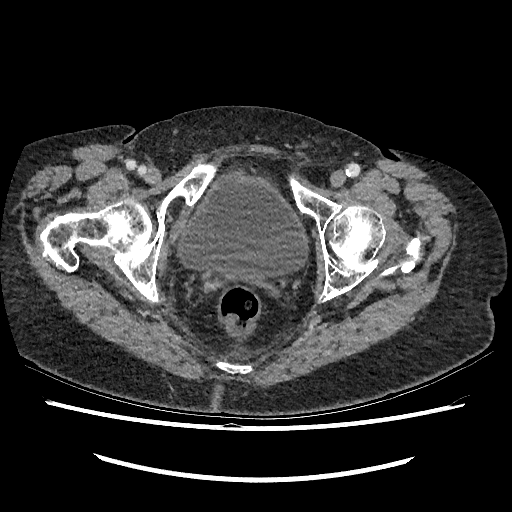

CT; Image size 512x512; Lower abdomen
Annotated regions:
• urinary bladder: region(176, 175, 308, 288)